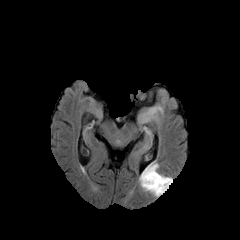
FLAIR magnetic resonance.
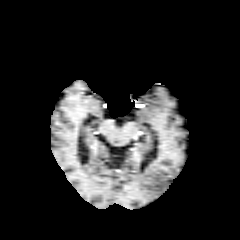
T1-weighted MR image.
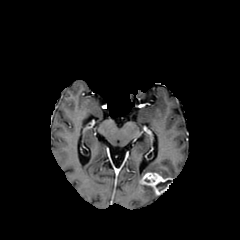
Same slice, post-contrast T1-weighted magnetic resonance.
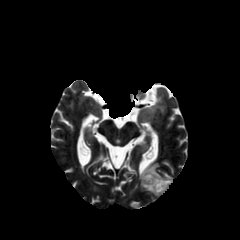
T2-weighted MR.
Enhancing tumor: bounding box box(140, 172, 172, 195).
Non-enhancing tumor core: bounding box box(156, 180, 172, 189).
Edema: bounding box box(138, 160, 172, 197).